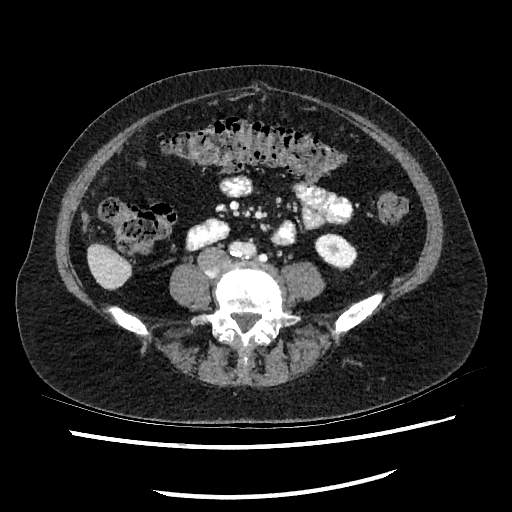
CT; 512x512

<segmentation>
  <liver>box=[88, 244, 130, 288]</liver>
  <kidney>box=[316, 235, 355, 266]</kidney>
</segmentation>